FLAIR magnetic resonance.
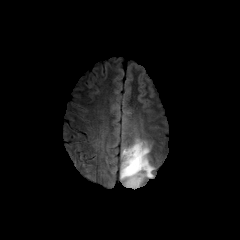
T1-weighted MR.
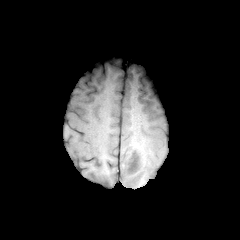
Post-contrast T1-weighted magnetic resonance.
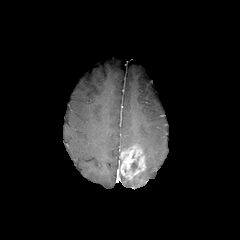
T2-weighted MRI.
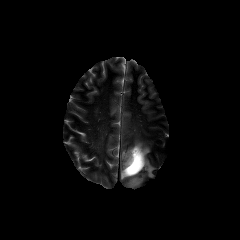
Head
- non-enhancing tumor core: 131 156 140 171
- enhancing tumor: 120 145 146 181
- edema: 119 138 155 188